Slice 81 of 155
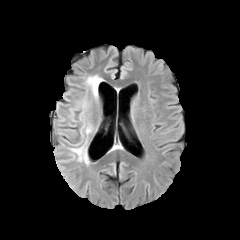
FLAIR MR.
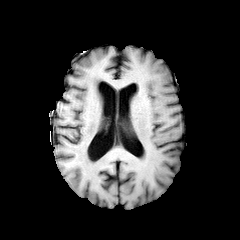
T1-weighted MR image.
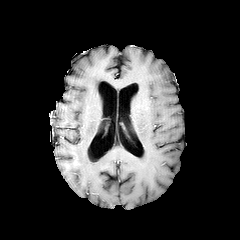
Post-contrast T1-weighted MR of the same slice.
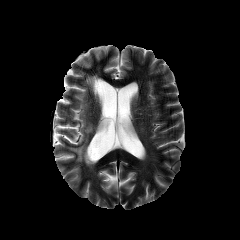
T2-weighted MR.
Edema: bounding box box(68, 75, 102, 165).